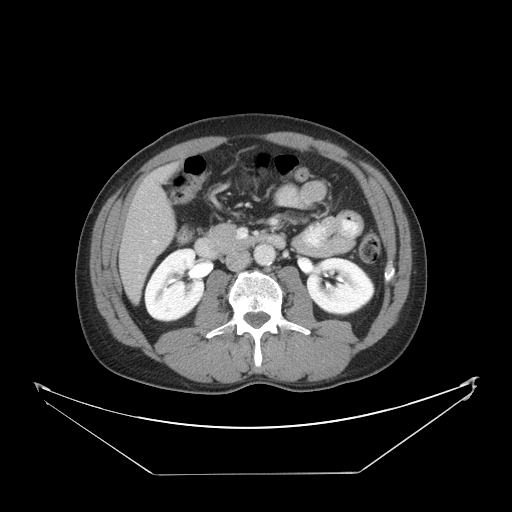

Abdomen, CT

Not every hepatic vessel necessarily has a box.
Hepatic vessel: bounding box x1=139, y1=275, x2=141, y2=278; x1=153, y1=240, x2=156, y2=243; x1=139, y1=255, x2=142, y2=262; x1=151, y1=205, x2=152, y2=207; x1=145, y1=230, x2=147, y2=232.